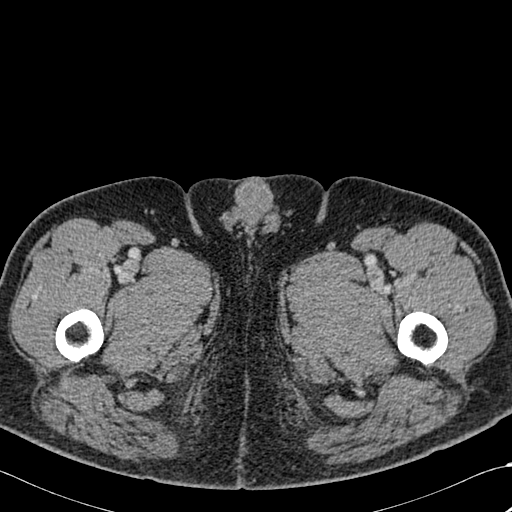 CT scan slice
{"bone": ["bbox=[56, 309, 103, 361]", "bbox=[397, 312, 447, 364]"]}